Computed tomography | Liver 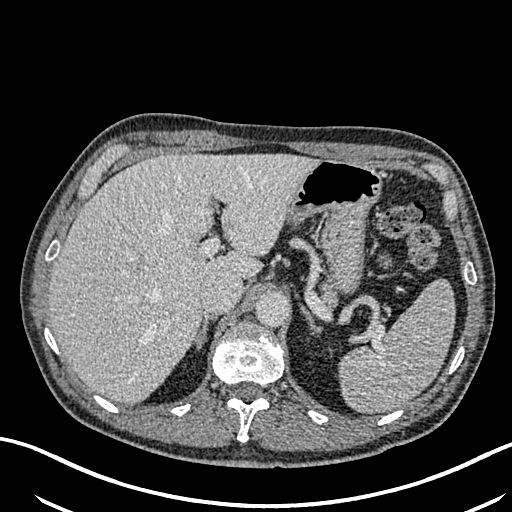
Liver: bounding box (49, 153, 319, 403).